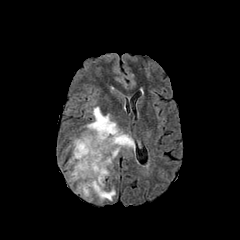
FLAIR MR image.
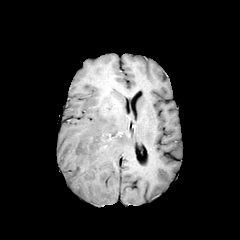
T1-weighted MR.
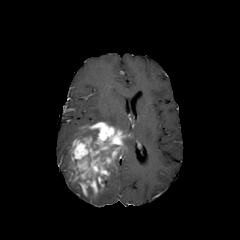
Post-contrast T1-weighted magnetic resonance of the same slice.
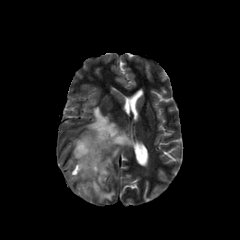
T2-weighted magnetic resonance of the same slice.
Image size 240x240.
edema: {"x1": 95, "y1": 187, "x2": 115, "y2": 202}, {"x1": 75, "y1": 183, "x2": 92, "y2": 200}, {"x1": 87, "y1": 106, "x2": 118, "y2": 127}, {"x1": 125, "y1": 135, "x2": 135, "y2": 155} | enhancing tumor: {"x1": 70, "y1": 122, "x2": 128, "y2": 195} | non-enhancing tumor core: {"x1": 81, "y1": 129, "x2": 98, "y2": 141}